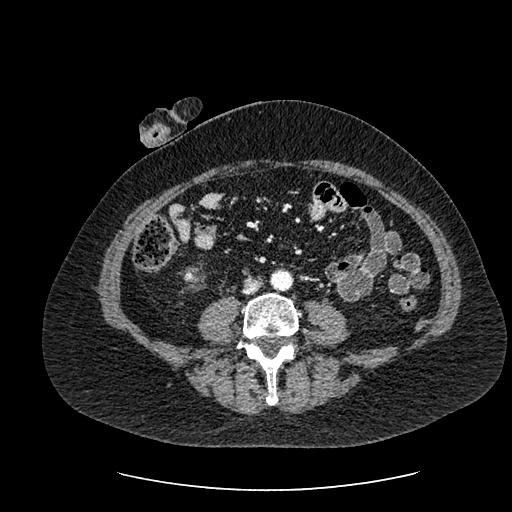

CT scan slice. Abdomen.
* kidney: 185, 272, 193, 279